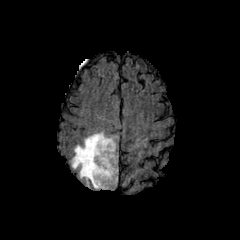
FLAIR MR image.
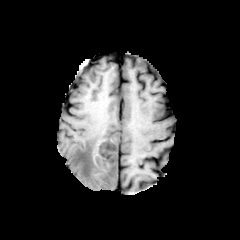
T1-weighted MR image of the same slice.
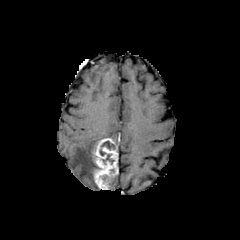
Post-contrast T1-weighted MR image.
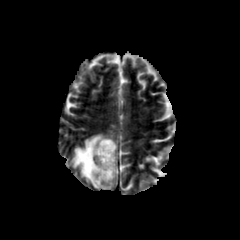
T2-weighted MR image.
Head
enhancing_tumor:
  - l=92, t=138, r=118, b=189
edema:
  - l=70, t=132, r=107, b=188
non-enhancing_tumor_core:
  - l=102, t=141, r=114, b=148